CT image. Abdomen. Image size 512x512.
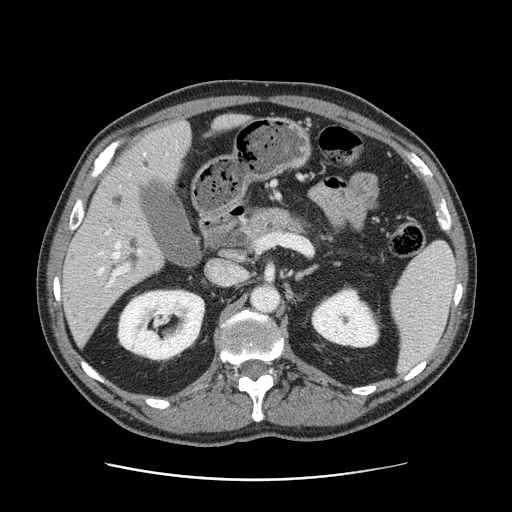
<segmentation>
  <pancreas>[243,208,311,241]</pancreas>
</segmentation>